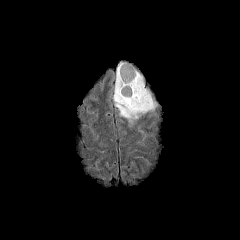
FLAIR magnetic resonance.
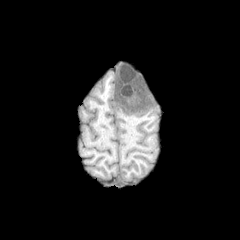
T1-weighted MRI.
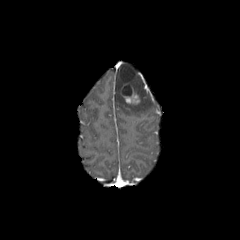
Post-contrast T1-weighted MR image of the same slice.
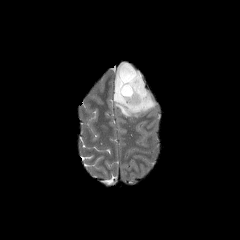
T2-weighted magnetic resonance of the same slice.
* enhancing tumor: (119,82,140,105)
* non-enhancing tumor core: (119,64,137,96)
* edema: (115,69,155,118)